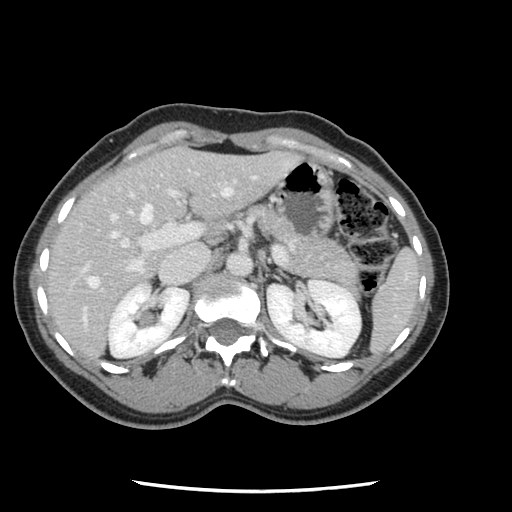

CT image

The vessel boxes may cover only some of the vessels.
14 hepatic vessel regions are located at x1=111, y1=232, x2=116, y2=236; x1=232, y1=180, x2=234, y2=183; x1=82, y1=266, x2=86, y2=274; x1=82, y1=309, x2=85, y2=321; x1=138, y1=204, x2=151, y2=222; x1=128, y1=259, x2=142, y2=270; x1=110, y1=214, x2=115, y2=219; x1=140, y1=223, x2=172, y2=249; x1=87, y1=276, x2=97, y2=286; x1=170, y1=191, x2=175, y2=194; x1=174, y1=224, x2=199, y2=242; x1=121, y1=239, x2=128, y2=246; x1=221, y1=184, x2=231, y2=195; x1=252, y1=176, x2=254, y2=178.